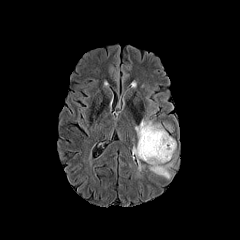
FLAIR MRI.
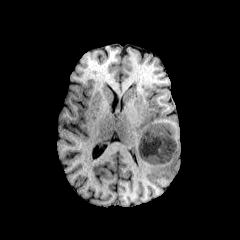
T1-weighted magnetic resonance.
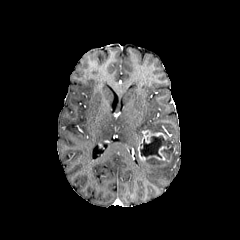
Post-contrast T1-weighted MRI.
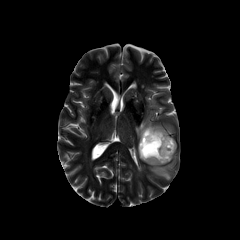
Same slice, T2-weighted MR.
Head
edema:
  - <box>133,147,144,171</box>
  - <box>145,158,172,178</box>
  - <box>135,110,165,142</box>
non-enhancing_tumor_core:
  - <box>140,136,174,158</box>
enhancing_tumor:
  - <box>137,129,171,159</box>